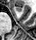
MR image | Medial temporal lobe
<segmentation>
  <anterior_hippocampus>region(15, 7, 21, 11)</anterior_hippocampus>
</segmentation>